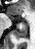

35x49; MR; Medial temporal lobe
Anterior hippocampus = 9, 16, 13, 19.
Posterior hippocampus = 14, 22, 27, 39.